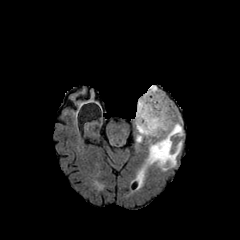
FLAIR magnetic resonance.
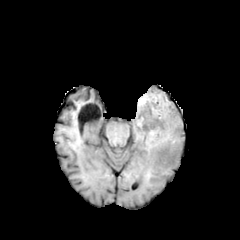
T1-weighted magnetic resonance.
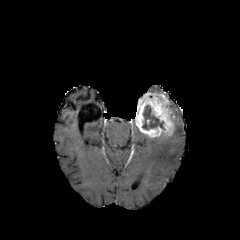
Post-contrast T1-weighted MR.
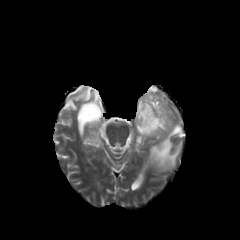
T2-weighted MR image of the same slice.
non-enhancing tumor core: bbox(142, 105, 163, 129) | enhancing tumor: bbox(135, 91, 176, 137) | edema: bbox(148, 85, 158, 91); bbox(135, 122, 184, 188); bbox(135, 127, 147, 150)